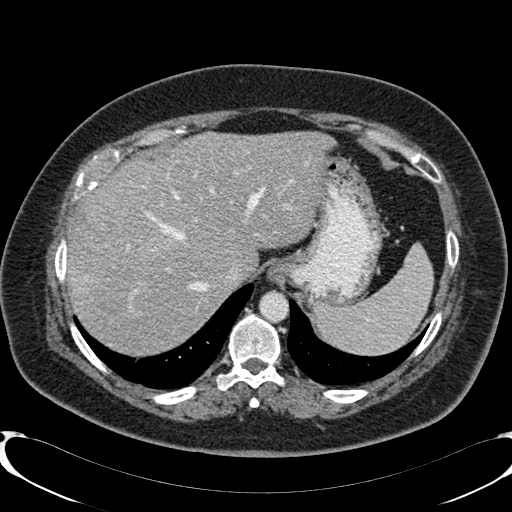 Computed tomography

The liver is at (67,132,333,353). 3 liver lesion regions appear at (71,215,88,234), (89,222,110,242), (108,253,137,290).